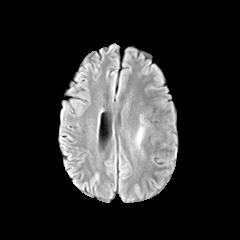
FLAIR magnetic resonance.
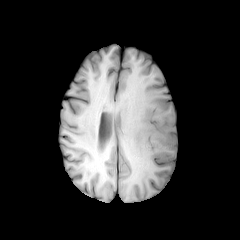
Same slice, T1-weighted magnetic resonance.
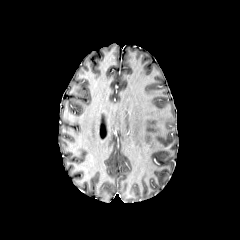
Post-contrast T1-weighted MRI of the same slice.
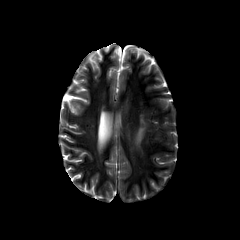
Same slice, T2-weighted magnetic resonance.
Head
Edema: left=133, top=114, right=148, bottom=156.